MRI; Field of view 36 mm wide, 1.00 mm slice spacing; Hippocampus
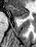
Segmented structures:
• anterior hippocampus: bbox=[9, 6, 29, 18]